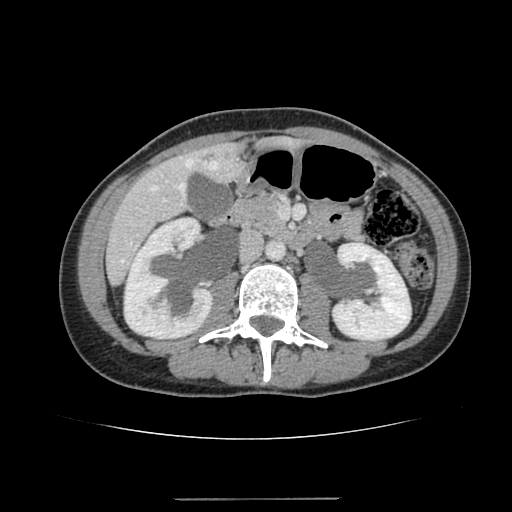 Abdomen, CT image
2 kidney regions appear at rect(124, 218, 211, 338); rect(333, 243, 410, 339). 2 liver regions appear at rect(260, 135, 300, 148); rect(106, 142, 242, 285).